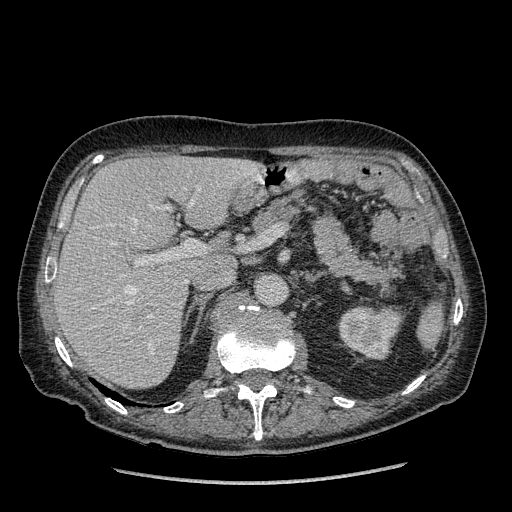
Liver. Computed tomography. 512x512.

kidney:
  - {"x1": 339, "y1": 307, "x2": 401, "y2": 359}
liver:
  - {"x1": 55, "y1": 156, "x2": 257, "y2": 388}